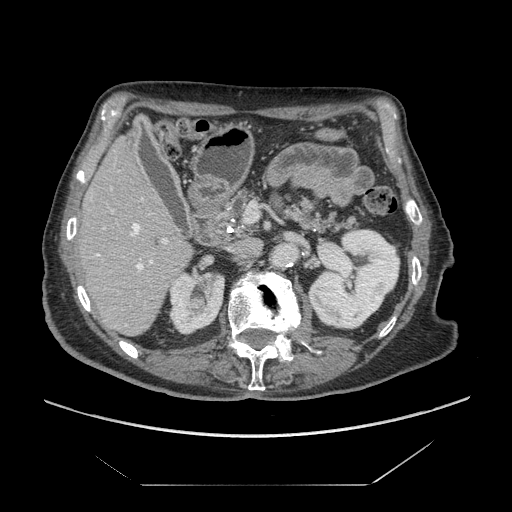

CT slice
2 pancreas regions appear at (left=212, top=185, right=261, bottom=242), (left=279, top=191, right=367, bottom=239).